CT. 512x512. Liver.

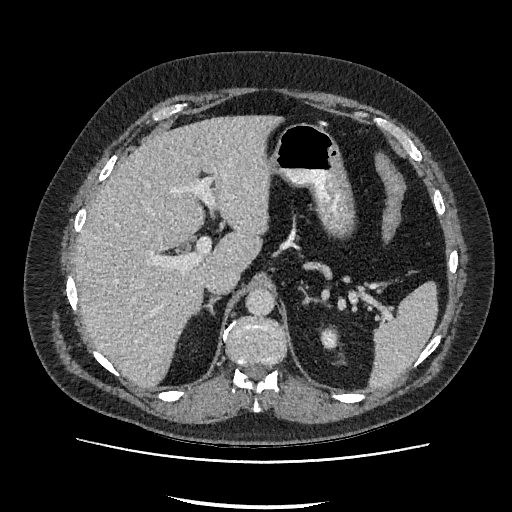

kidney:
  - box(323, 332, 334, 346)
liver:
  - box(75, 115, 282, 386)